Field of view 381 mm wide, 0.80 mm slice spacing, Abdomen, CT

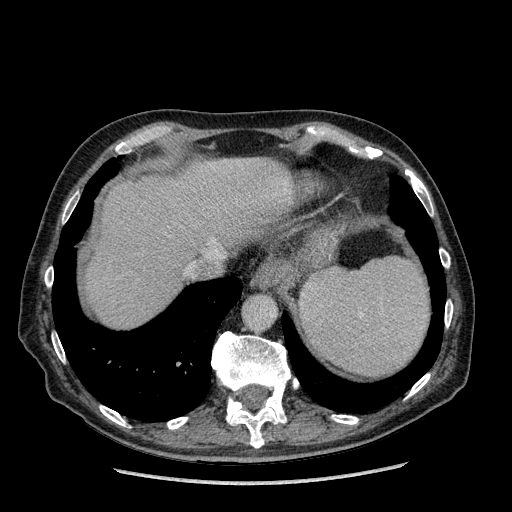
The liver is located at 86, 157, 291, 328.